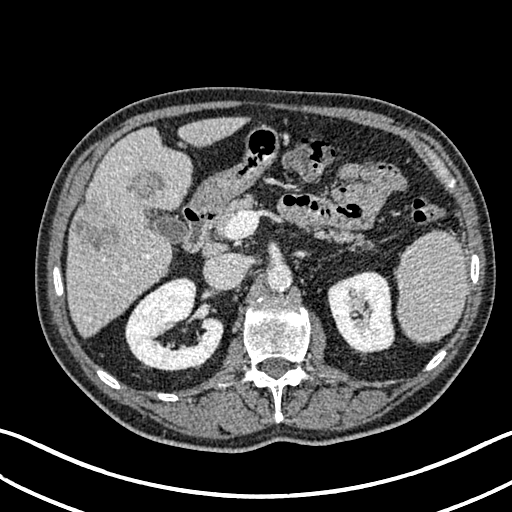

CT slice | Abdomen

Liver lesion: bounding box x1=76 y1=202 x2=124 y2=252, x1=126 y1=169 x2=163 y2=198.
Kidney: bounding box x1=329 y1=272 x2=393 y2=351, x1=126 y1=279 x2=222 y2=369.
Liver: bounding box x1=67 y1=128 x2=191 y2=335, x1=178 y1=117 x2=245 y2=146.